240x240 | Image width 240 mm
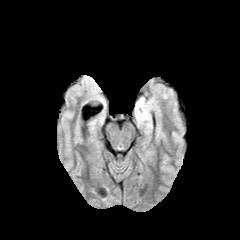
FLAIR MR.
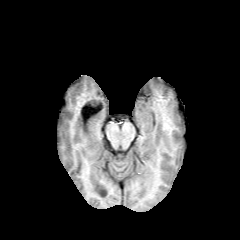
T1-weighted MR image.
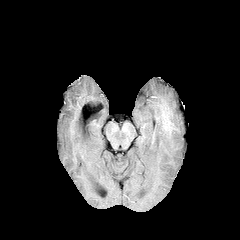
Post-contrast T1-weighted MRI of the same slice.
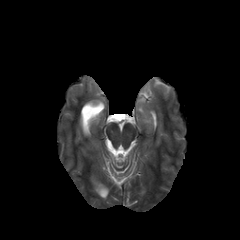
T2-weighted MR image.
Annotated regions:
- edema: x1=136 y1=95 x2=146 y2=106